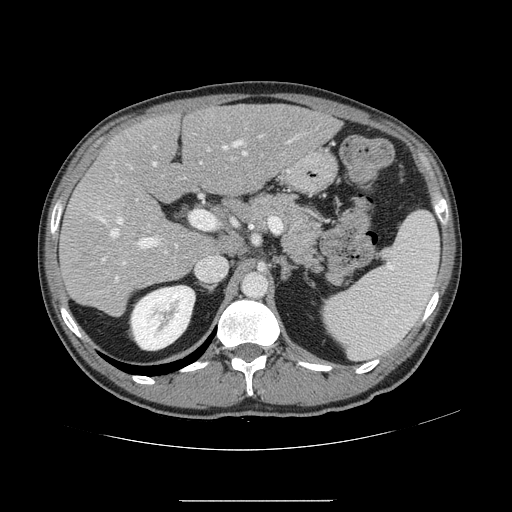 CT image | 512x512
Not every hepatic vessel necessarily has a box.
Principal 15 of 19 hepatic vessel regions at bbox=[288, 139, 292, 142]; bbox=[103, 257, 106, 259]; bbox=[153, 162, 156, 165]; bbox=[243, 151, 245, 154]; bbox=[190, 211, 204, 229]; bbox=[110, 229, 118, 236]; bbox=[115, 277, 118, 282]; bbox=[138, 238, 155, 249]; bbox=[127, 164, 131, 168]; bbox=[164, 250, 166, 253]; bbox=[295, 135, 299, 137]; bbox=[223, 146, 227, 148]; bbox=[115, 179, 118, 181]; bbox=[116, 216, 122, 223]; bbox=[234, 141, 243, 146].